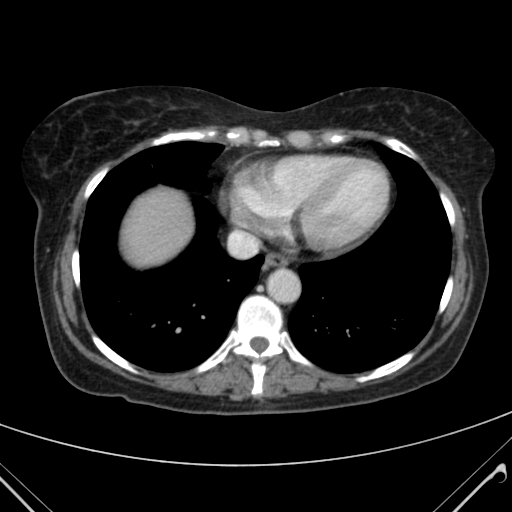

Computed tomography

Liver: bounding box (123,191,189,260).